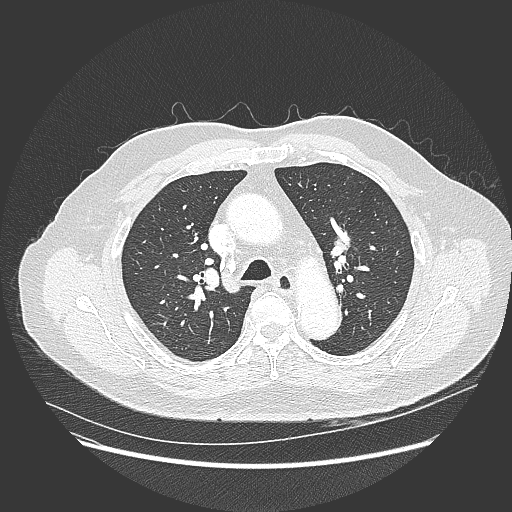 Computed tomography; Chest
Lung tumor = region(333, 233, 358, 255).